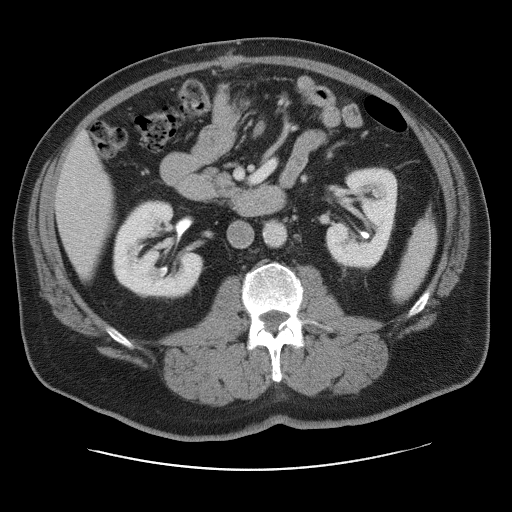

Liver | CT image

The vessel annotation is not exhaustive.
Segmented structures:
* hepatic vessel: x1=236 y1=172 x2=241 y2=177